Computed tomography; Lower abdomen; Image width 432 mm

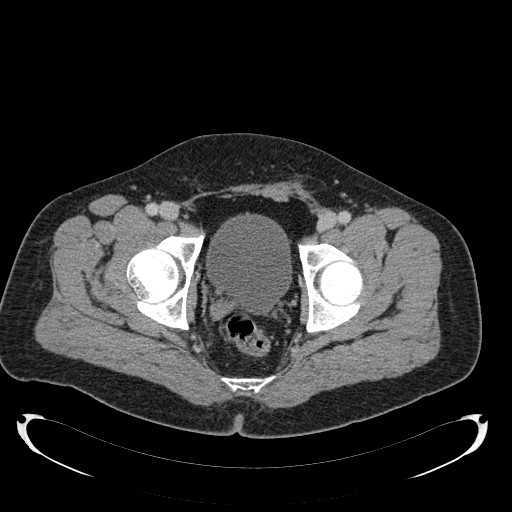
- urinary bladder: [x1=206, y1=214, x2=291, y2=314]